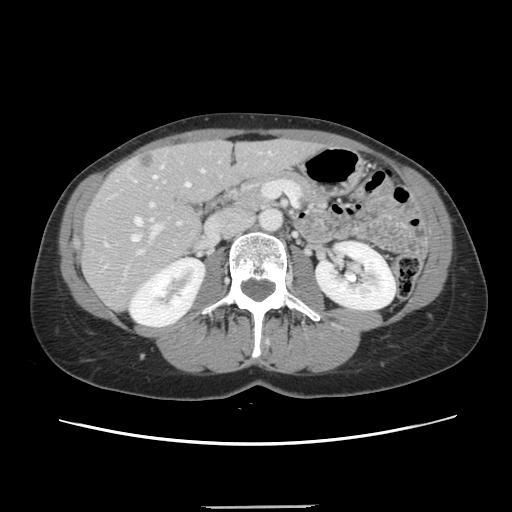
CT image, Image size 512x512

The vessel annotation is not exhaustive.
Annotated regions:
* hepatic vessel: [x1=135, y1=217, x2=141, y2=224], [x1=177, y1=222, x2=180, y2=224], [x1=153, y1=176, x2=156, y2=178], [x1=132, y1=235, x2=139, y2=240], [x1=133, y1=180, x2=135, y2=181], [x1=161, y1=165, x2=162, y2=167], [x1=105, y1=244, x2=107, y2=245], [x1=201, y1=169, x2=203, y2=171], [x1=138, y1=250, x2=142, y2=252], [x1=186, y1=183, x2=189, y2=186], [x1=150, y1=203, x2=153, y2=205], [x1=151, y1=225, x2=160, y2=236]
* liver tumor: [x1=139, y1=154, x2=152, y2=167]